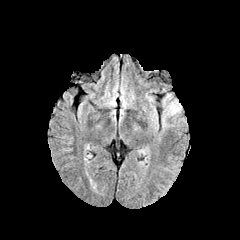
FLAIR MRI.
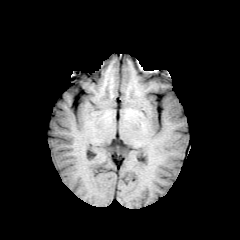
T1-weighted MR image of the same slice.
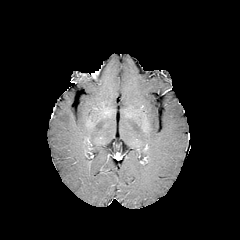
Same slice, post-contrast T1-weighted magnetic resonance.
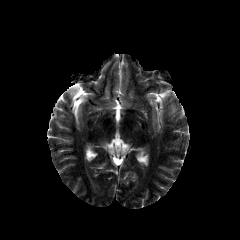
T2-weighted MRI of the same slice.
Brain
edema: rect(162, 93, 181, 130); rect(148, 97, 158, 131)